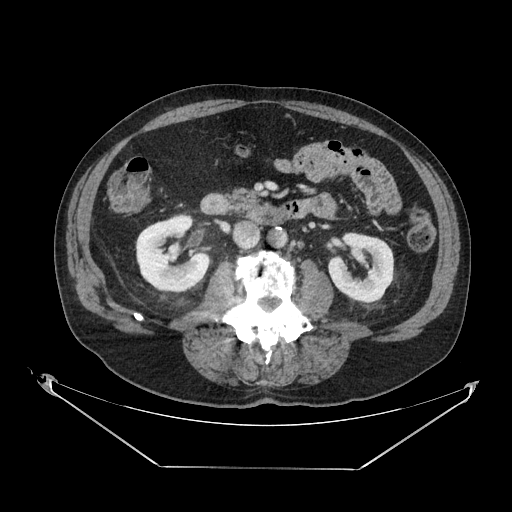
CT

Pancreas: bounding box <bbox>230, 187, 259, 208</bbox>.